CT image

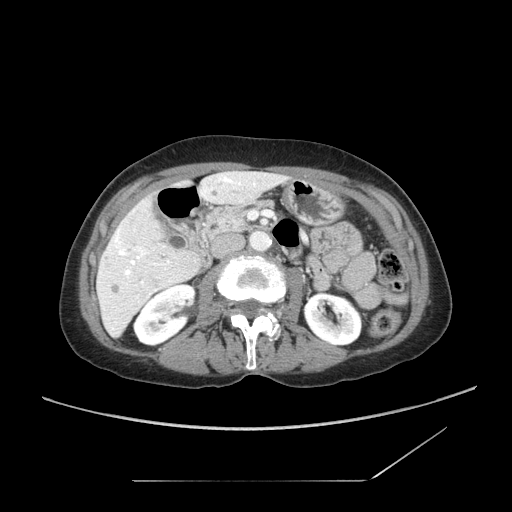
Pancreas: bounding box rect(206, 201, 271, 240).